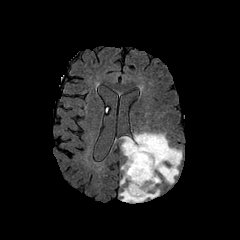
FLAIR magnetic resonance.
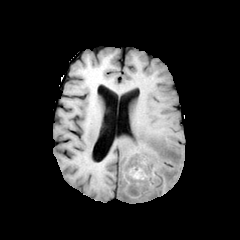
Same slice, T1-weighted MR.
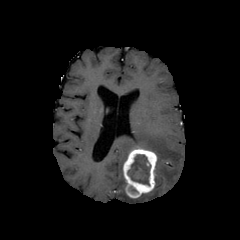
Post-contrast T1-weighted MR of the same slice.
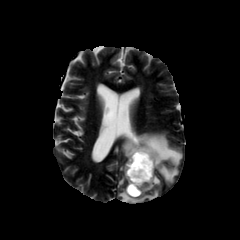
T2-weighted MRI.
3 edema regions appear at (left=121, top=131, right=182, bottom=184), (left=118, top=186, right=160, bottom=202), (left=156, top=174, right=162, bottom=185). The enhancing tumor is bounded by (left=122, top=146, right=158, bottom=198). The non-enhancing tumor core appears at (left=131, top=155, right=148, bottom=174).